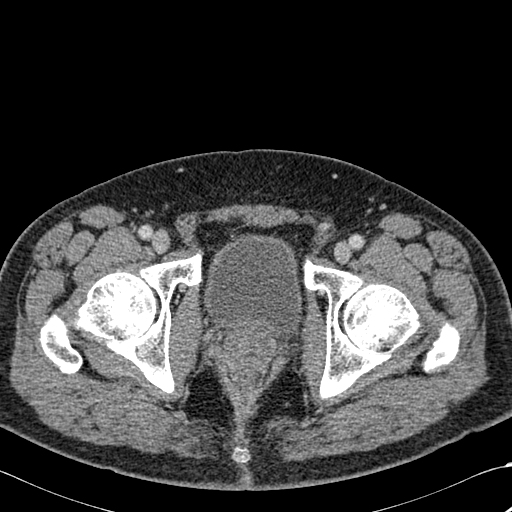
512x512. CT slice.
Bone — 424, 323, 459, 370; 73, 254, 201, 392; 304, 261, 419, 398; 40, 316, 81, 373.